FLAIR magnetic resonance.
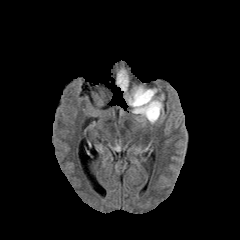
T1-weighted MRI.
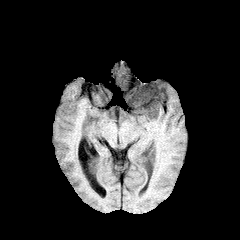
Post-contrast T1-weighted MRI.
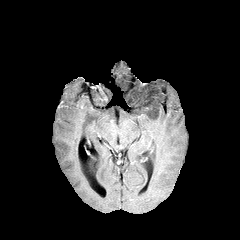
T2-weighted magnetic resonance.
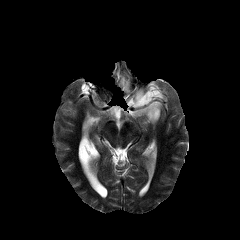
240x240 px
Edema at 116,69,164,124.
Non-enhancing tumor core at 133,90,153,105.